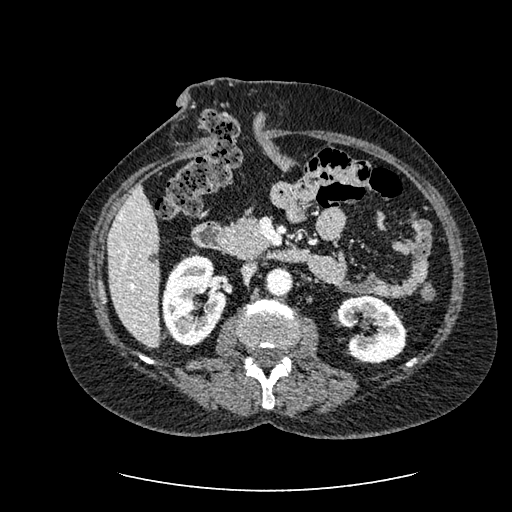

CT; 512x512 px; Liver
Liver = [108,184,160,346].
Kidney = [338,296,405,362], [162,256,225,344].
Hepatic lesion = [147,253,158,262].